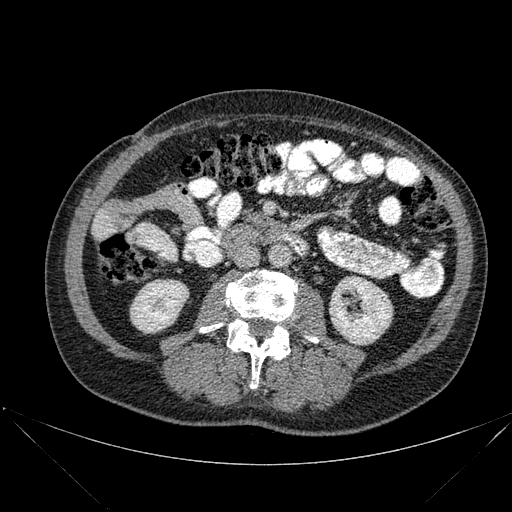
Computed tomography | 512x512

Annotated regions:
• kidney: bbox(329, 276, 392, 344); bbox(130, 280, 188, 332)
• bone: bbox(225, 270, 297, 388); bbox(200, 323, 223, 332)